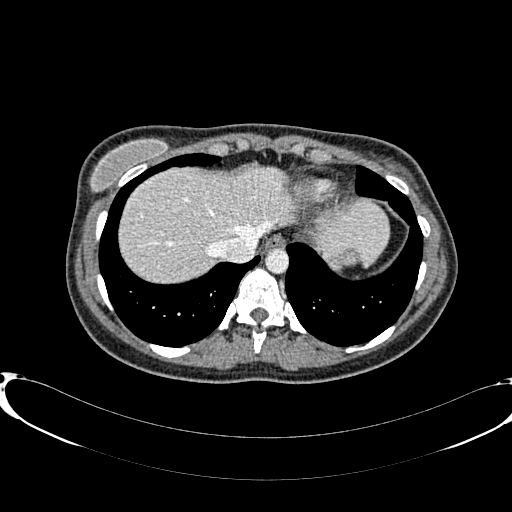

CT | Liver | 512x512
Annotated regions:
* liver: box(316, 202, 388, 263); box(119, 167, 292, 281)